CT slice. 512x512.
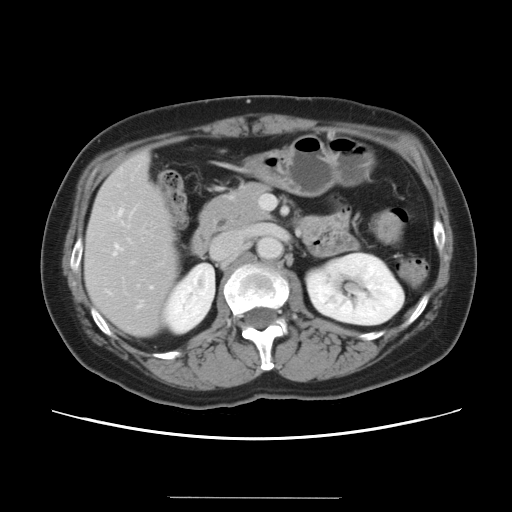
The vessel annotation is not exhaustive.
<segmentation>
  <hepatic_vessel>[127,226,129,227], [131,262,133,263], [112,218,114,220], [118,210,121,215], [150,287,151,288], [127,239,130,241], [106,291,110,294], [129,212,132,216], [113,245,122,255], [138,301,142,308], [120,170,121,172]</hepatic_vessel>
</segmentation>